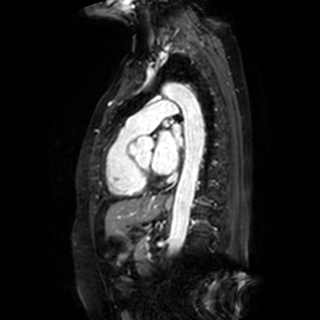
Heart; Magnetic resonance
• left atrium: x1=152, y1=131, x2=177, y2=174; x1=172, y1=124, x2=182, y2=144